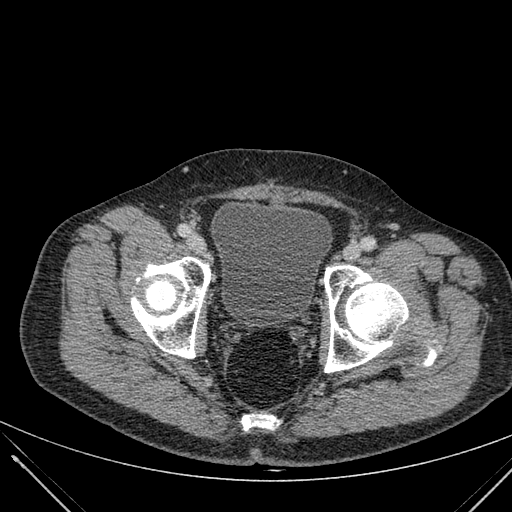
Lower abdomen, CT

- urinary bladder: bbox(210, 204, 332, 324)